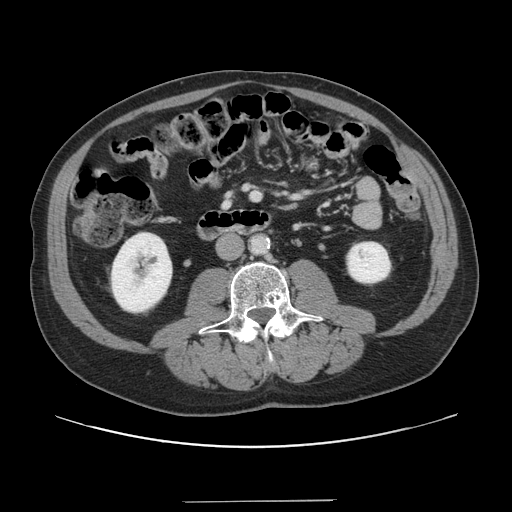

Abdomen; CT slice; Image size 512x512
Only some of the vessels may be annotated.
The hepatic vessel is located at (x1=252, y1=193, x2=257, y2=196).